Computed tomography. Abdomen.

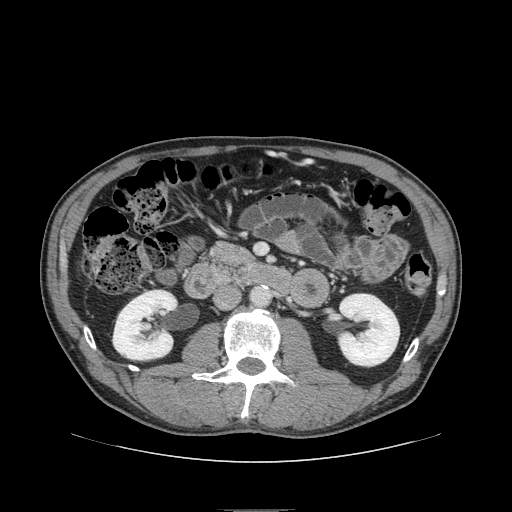 Pancreas at (left=206, top=242, right=254, bottom=278).